FLAIR MRI.
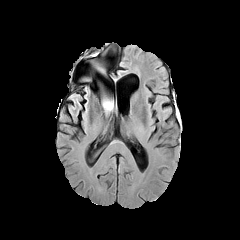
T1-weighted magnetic resonance.
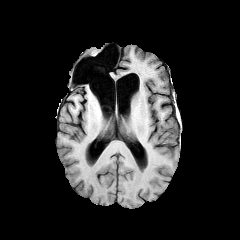
Post-contrast T1-weighted magnetic resonance.
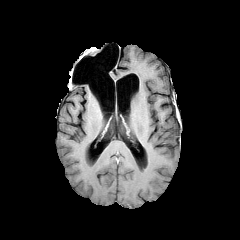
T2-weighted MR.
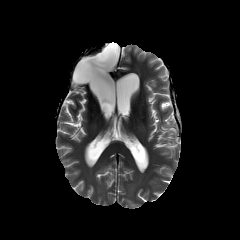
Annotated regions:
- edema: (100,92,113,113)